Slice index 56 | CT scan slice | Image size 512x512
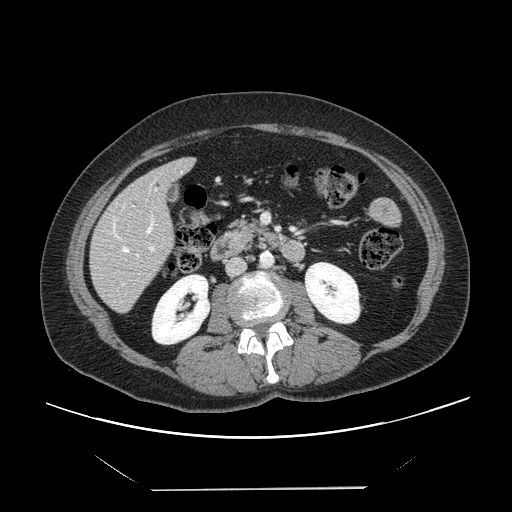

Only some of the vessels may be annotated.
hepatic vessel: [136, 254, 139, 256], [148, 243, 155, 251], [122, 204, 124, 209], [122, 283, 124, 285], [145, 215, 154, 234], [121, 244, 129, 254], [108, 216, 121, 240], [155, 189, 156, 190]